Image size 240x240 | Slice 57/155
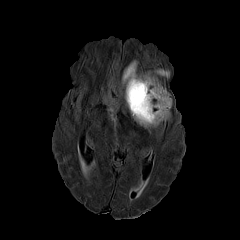
FLAIR MR image.
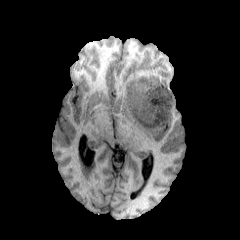
T1-weighted magnetic resonance.
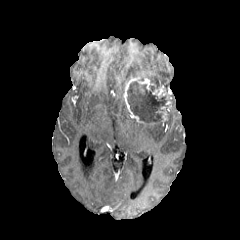
Post-contrast T1-weighted MRI.
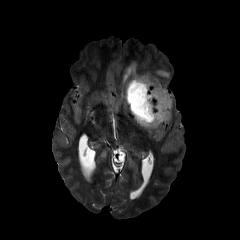
T2-weighted magnetic resonance of the same slice.
<segmentation>
  <non-enhancing_tumor_core>rect(126, 81, 170, 124)</non-enhancing_tumor_core>
  <edema>rect(154, 68, 170, 77); rect(121, 60, 161, 87); rect(140, 125, 158, 133)</edema>
  <enhancing_tumor>rect(123, 77, 168, 126); rect(152, 87, 164, 96)</enhancing_tumor>
</segmentation>